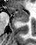

36x45 px. MRI.

Anterior hippocampus: 8,7,28,19.
Posterior hippocampus: 17,20,28,22.